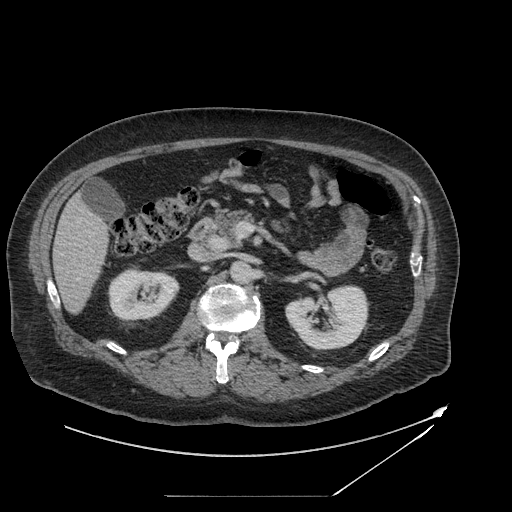 Computed tomography.

Pancreas: x1=203 y1=210 x2=254 y2=250.
Pancreatic tumor: x1=208 y1=234 x2=230 y2=251.